Slice 69/155, Image size 240x240, Brain
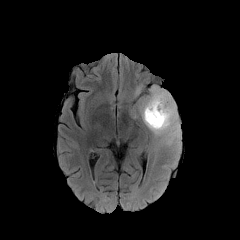
FLAIR MR.
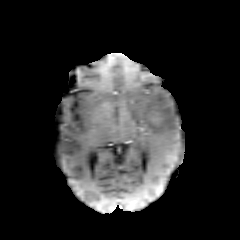
T1-weighted MRI of the same slice.
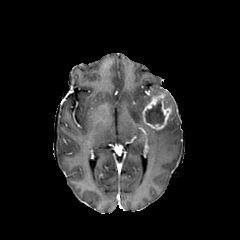
Post-contrast T1-weighted MR image of the same slice.
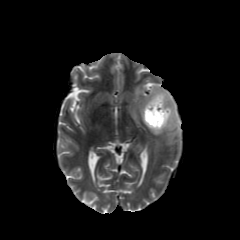
T2-weighted MRI.
3 edema regions appear at (x1=134, y1=83, x2=144, y2=97), (x1=144, y1=91, x2=181, y2=155), (x1=136, y1=84, x2=166, y2=121). The non-enhancing tumor core is located at (x1=145, y1=102, x2=164, y2=124). The enhancing tumor is bounded by (x1=142, y1=91, x2=172, y2=130).